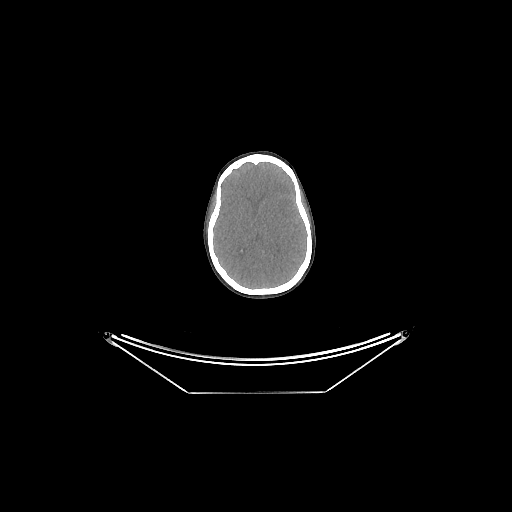
512x512; CT scan slice
{
  "brain": [
    "box=[213, 162, 307, 289]"
  ]
}